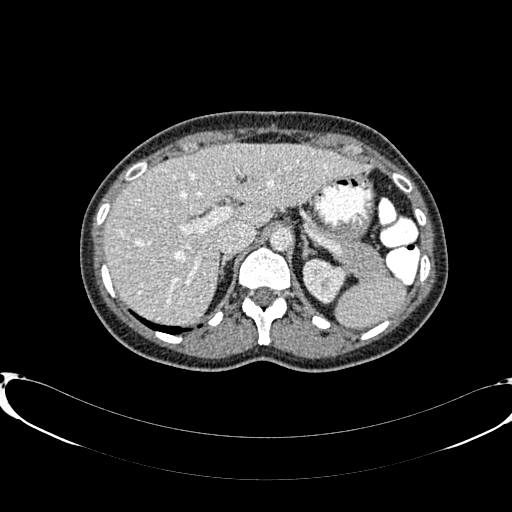 512x512 px, CT image, Abdomen
The liver is bounded by {"x1": 103, "y1": 144, "x2": 372, "y2": 323}. The kidney is at {"x1": 304, "y1": 261, "x2": 342, "y2": 301}.